Computed tomography. Slice index 57. Field of view 358 mm wide, 1.50 mm slice spacing.

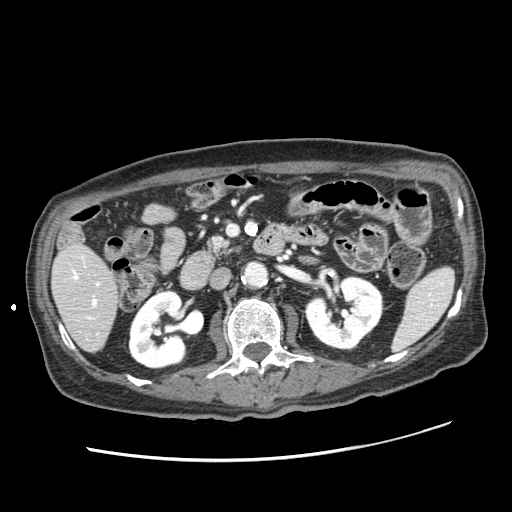
Segmented structures:
• pancreas: bbox=[212, 238, 226, 252]